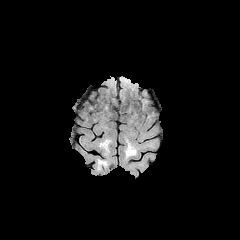
FLAIR MR image.
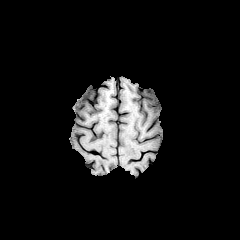
T1-weighted MR image.
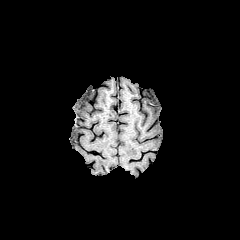
Same slice, post-contrast T1-weighted MRI.
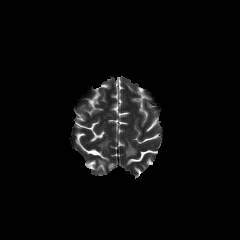
Same slice, T2-weighted magnetic resonance.
Brain
{
  "edema": [
    "bbox=[96, 158, 105, 170]"
  ]
}